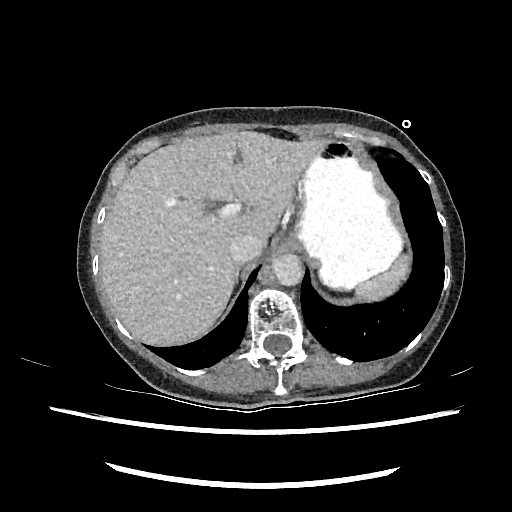

CT scan slice.
liver: bbox=[101, 132, 327, 343]